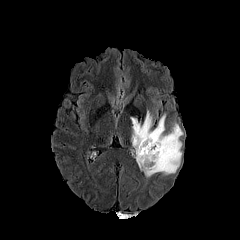
FLAIR MRI.
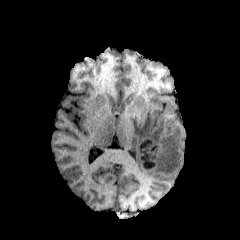
T1-weighted magnetic resonance.
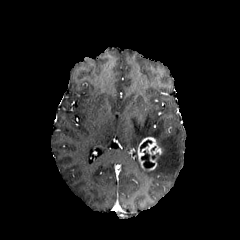
Post-contrast T1-weighted MR image.
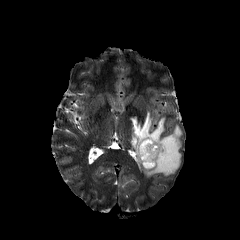
T2-weighted magnetic resonance.
240x240 px
Edema at (x1=130, y1=111, x2=183, y2=177).
Enhancing tumor at (x1=137, y1=137, x2=163, y2=170).
Non-enhancing tumor core at (x1=141, y1=150, x2=156, y2=169), (x1=140, y1=140, x2=151, y2=151).